CT scan slice. 512x512. Slice 29/75. 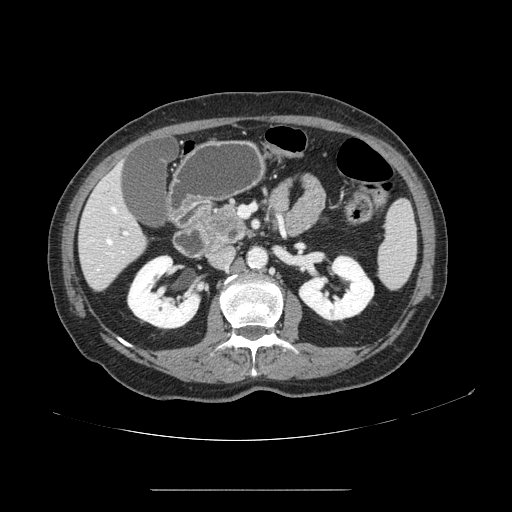

Findings:
* pancreas: (198,202,248,244)
* pancreatic tumor: (205,209,237,234)